CT slice. Field of view 436 mm wide, 5.00 mm slice spacing. 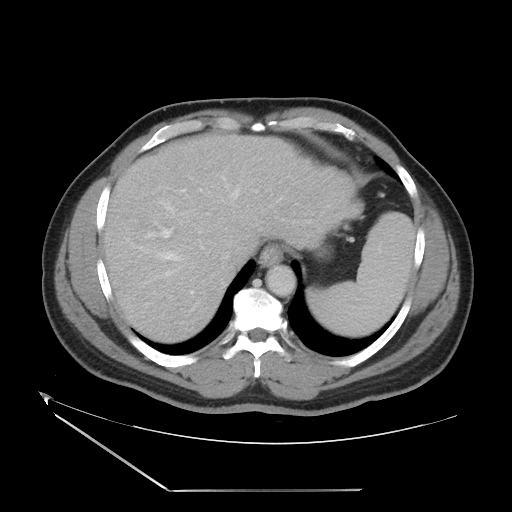
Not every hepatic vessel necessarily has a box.
partial: true
hepatic_vessel:
  # 15 of 17 shown
  - [161, 227, 170, 237]
  - [226, 184, 228, 189]
  - [222, 176, 224, 179]
  - [145, 232, 156, 237]
  - [190, 290, 193, 293]
  - [157, 252, 180, 261]
  - [166, 270, 173, 275]
  - [229, 189, 238, 198]
  - [160, 200, 174, 213]
  - [277, 198, 281, 201]
  - [230, 202, 233, 204]
  - [132, 244, 148, 253]
  - [181, 189, 185, 191]
  - [178, 282, 180, 284]
  - [154, 222, 156, 223]